CT slice.
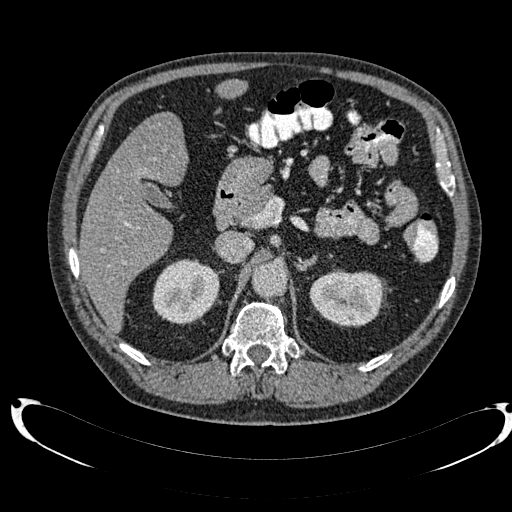

Segmented structures:
- hepatic lesion: 150:114:180:138
- kidney: 153:259:219:323, 310:270:383:326
- liver: 80:116:187:332, 216:80:248:99